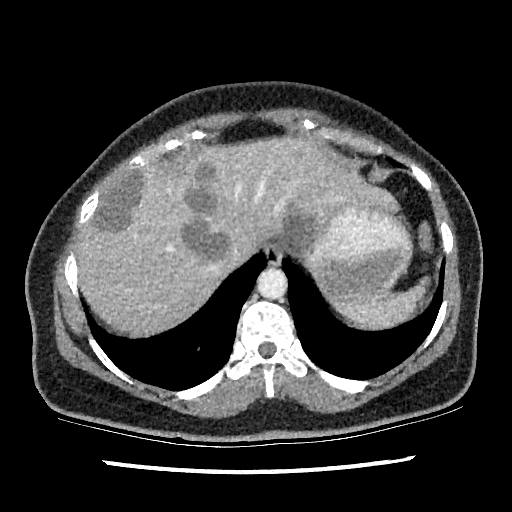

Abdomen, CT scan slice

Annotated regions:
• liver: <bbox>75, 135, 398, 331</bbox>
• hepatic lesion: <bbox>186, 166, 215, 212</bbox>, <bbox>94, 171, 144, 230</bbox>, <bbox>182, 220, 231, 260</bbox>, <bbox>270, 209, 315, 251</bbox>